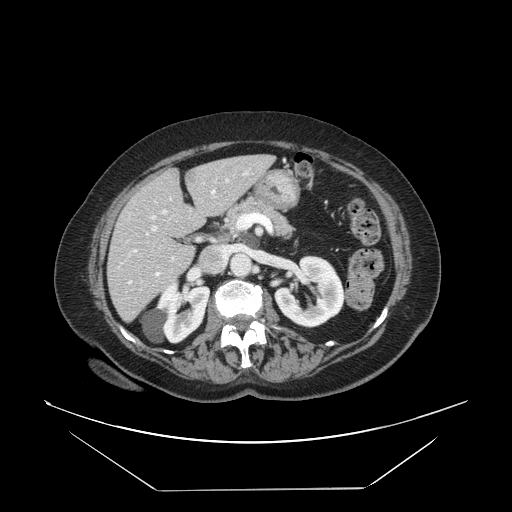 Computed tomography. Abdomen. Pancreas — (x1=209, y1=195, x2=296, y2=250).
Pancreatic tumor — (x1=237, y1=231, x2=259, y2=248).